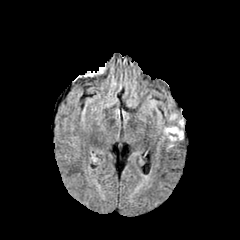
FLAIR magnetic resonance.
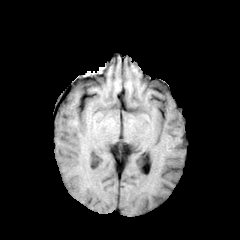
T1-weighted MR.
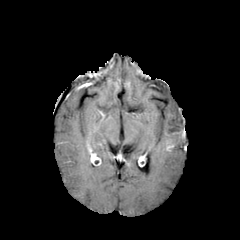
Post-contrast T1-weighted MR image.
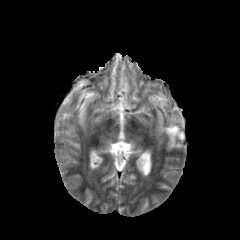
T2-weighted MR.
Image size 240x240.
<segmentation>
  <edema>160,112,184,141</edema>
</segmentation>